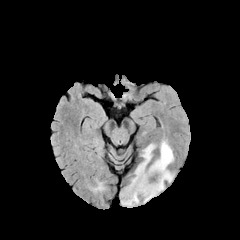
FLAIR MRI.
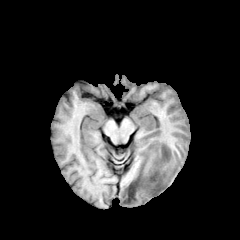
Same slice, T1-weighted MRI.
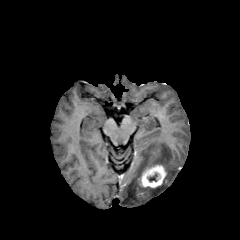
Post-contrast T1-weighted magnetic resonance.
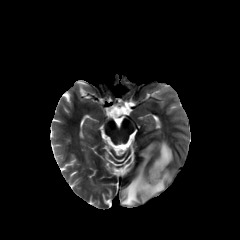
T2-weighted MR image.
240x240. Head.
enhancing_tumor:
  - 137,164,166,188
non-enhancing_tumor_core:
  - 131,180,143,194
edema:
  - 121,140,174,205